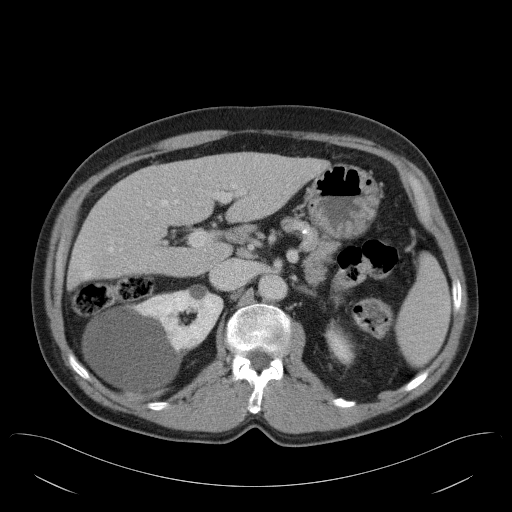 CT. Abdomen. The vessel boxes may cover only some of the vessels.
Findings:
• hepatic vessel: [146,216,148,218], [232,183,237,187], [162,201,167,204], [147,202,150,205], [109,247,112,250], [238,189,245,193]